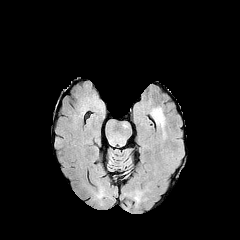
FLAIR MR.
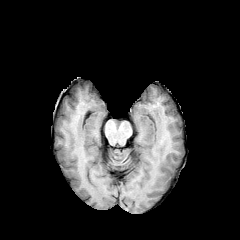
T1-weighted magnetic resonance.
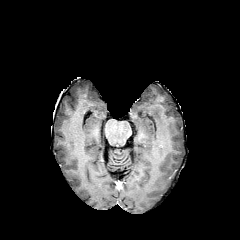
Post-contrast T1-weighted MR image.
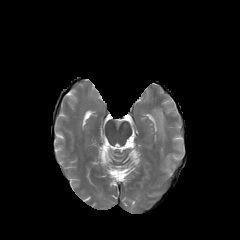
T2-weighted MR.
Edema: (150, 108, 164, 137).